Head
FLAIR MR.
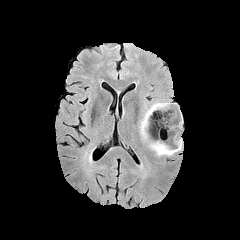
T1-weighted magnetic resonance.
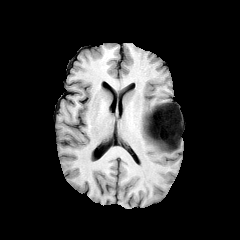
Post-contrast T1-weighted magnetic resonance.
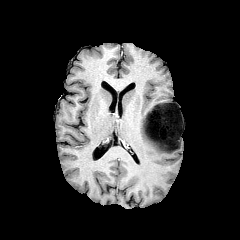
T2-weighted MR.
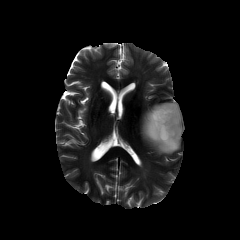
<segmentation>
  <edema>(140,102,182,155)</edema>
  <non-enhancing_tumor_core>(156,105,180,150)</non-enhancing_tumor_core>
</segmentation>